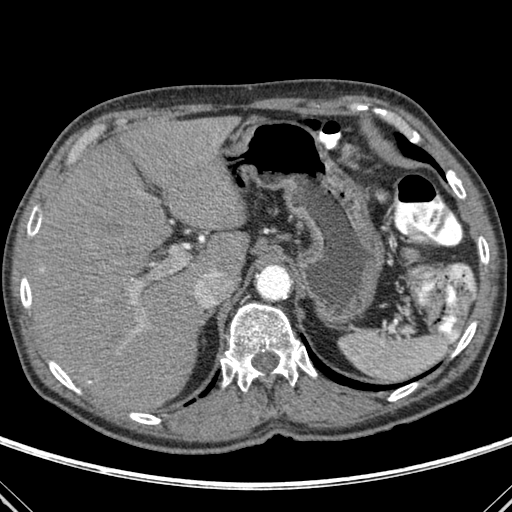
Abdomen; CT
Annotated regions:
- liver: rect(28, 116, 246, 410); rect(200, 232, 249, 283)
- bone: rect(411, 132, 419, 142); rect(129, 413, 160, 424); rect(20, 277, 31, 307); rect(49, 361, 80, 393); rect(478, 236, 489, 264); rect(27, 207, 41, 235); rect(446, 170, 465, 198); rect(220, 303, 316, 391); rect(388, 383, 418, 401); rect(452, 322, 476, 356)
- lung: rect(302, 335, 435, 390); rect(200, 372, 217, 396); rect(395, 133, 445, 179)